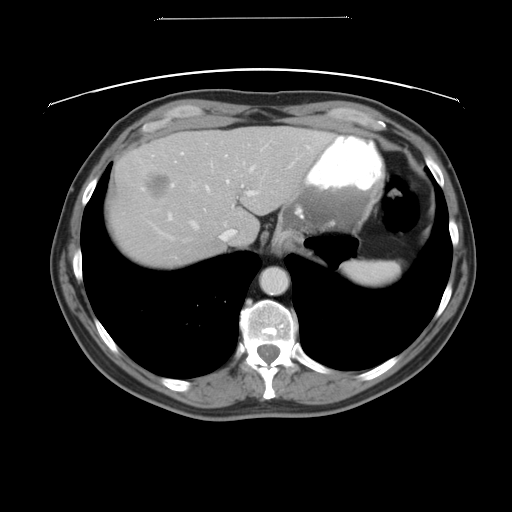
Abdomen, CT image, 512x512 px
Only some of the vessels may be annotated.
10 hepatic vessel regions are bounded by 221 229 235 239, 168 213 172 219, 261 145 267 149, 226 179 229 183, 290 161 294 165, 181 152 183 153, 242 184 243 185, 191 221 198 228, 226 154 227 156, 247 190 258 195. The liver tumor is bounded by 142 172 174 202.